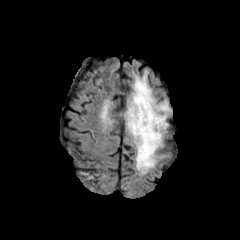
FLAIR MR.
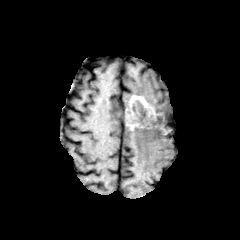
T1-weighted MR image of the same slice.
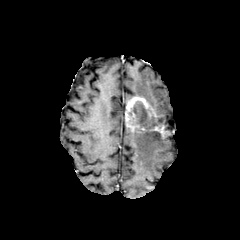
Post-contrast T1-weighted magnetic resonance.
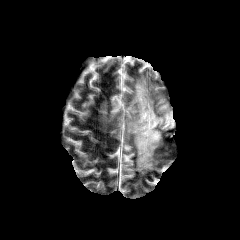
T2-weighted MRI.
Image size 240x240
Enhancing tumor: l=125, t=97, r=151, b=130; l=153, t=125, r=165, b=133.
Edema: l=126, t=128, r=169, b=174; l=135, t=104, r=149, b=125; l=129, t=72, r=171, b=123.
Non-enhancing tumor core: l=129, t=101, r=168, b=136.